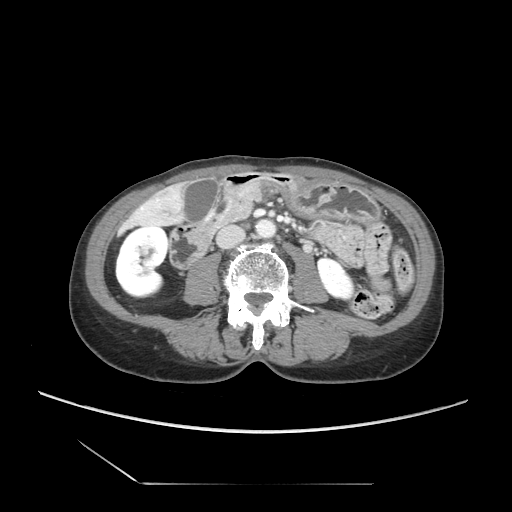 CT slice. 512x512. <segmentation>
  <pancreas>(x1=226, y1=185, x2=260, y2=222)</pancreas>
</segmentation>